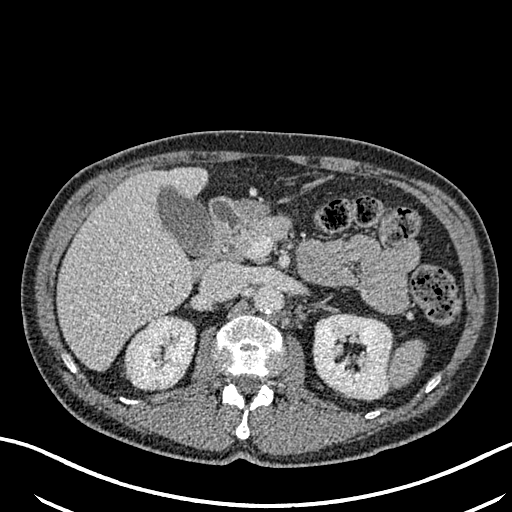

CT slice

Annotated regions:
* kidney: 126,317,194,387; 314,315,391,396
* liver: 57,169,206,370